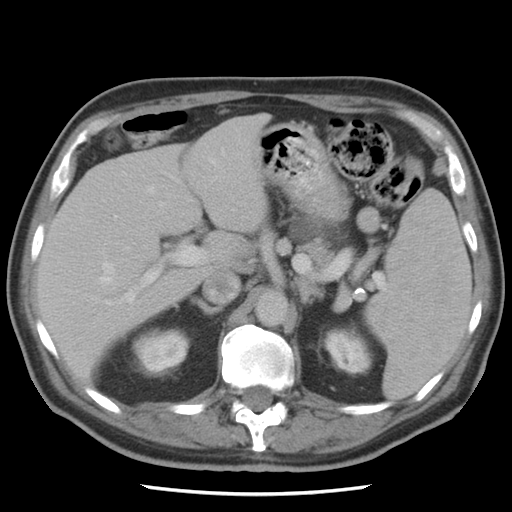 CT image, 512x512
Pancreas: bounding box [294, 214, 333, 267].
Pancreatic tumor: bounding box [290, 215, 317, 241].